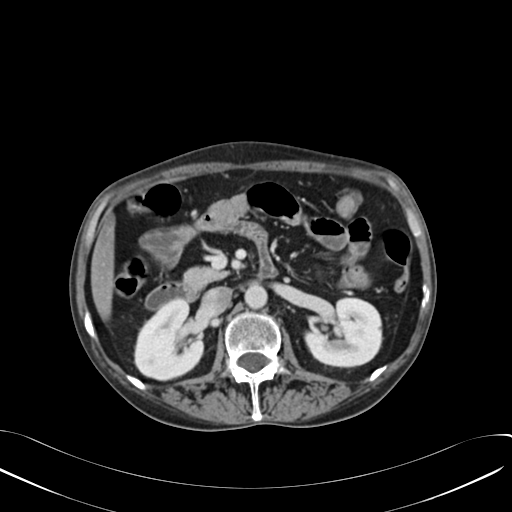

Computed tomography. 512x512 px. Kidney — bbox(307, 299, 380, 365); bbox(136, 300, 202, 379).
Liver — bbox(91, 213, 114, 318).